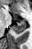
MR image; Image size 32x49

The anterior hippocampus is bounded by 20:21:24:21. The posterior hippocampus is bounded by 13:22:25:34.